Image size 240x240; Field of view 240x240 mm
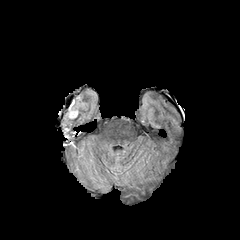
FLAIR MRI.
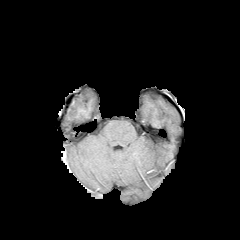
Same slice, T1-weighted MR image.
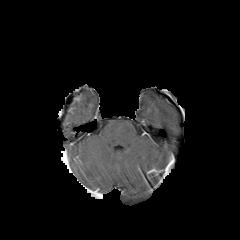
Post-contrast T1-weighted magnetic resonance.
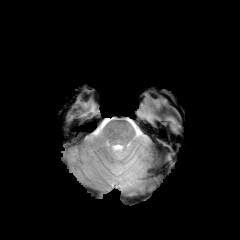
T2-weighted magnetic resonance.
2 edema regions are located at bbox=[110, 149, 145, 185]; bbox=[68, 106, 78, 118].